FLAIR magnetic resonance.
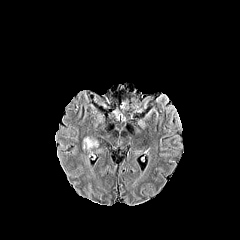
T1-weighted MR image.
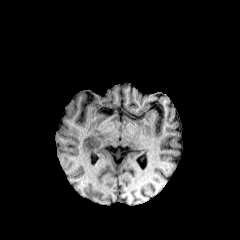
Post-contrast T1-weighted MR image.
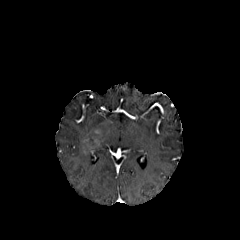
T2-weighted MR.
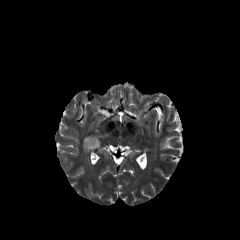
Brain | 240x240 px
{
  "non-enhancing_tumor_core": [
    "bbox(88, 128, 101, 145)"
  ],
  "enhancing_tumor": [
    "bbox(82, 135, 99, 153)"
  ]
}